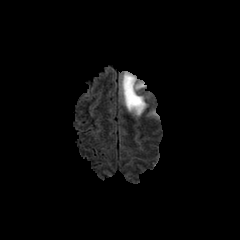
FLAIR MR.
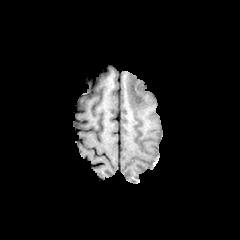
T1-weighted magnetic resonance.
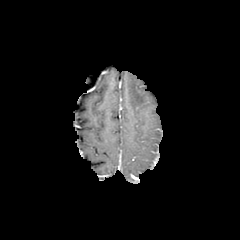
Post-contrast T1-weighted MR.
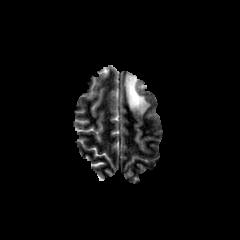
T2-weighted MR image.
Image size 240x240; Head
Edema — 122,75,149,115.